FLAIR MR.
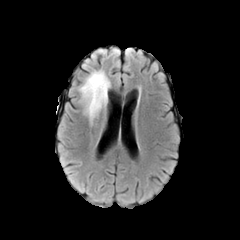
T1-weighted MRI.
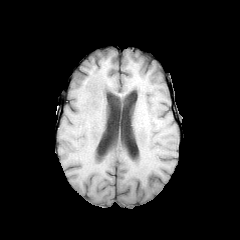
Post-contrast T1-weighted MR.
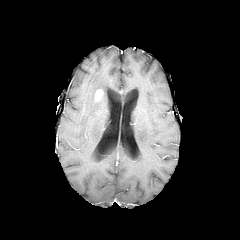
T2-weighted MR.
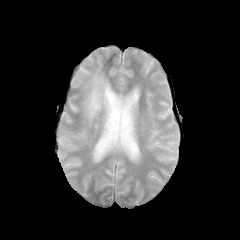
240x240
The edema is bounded by <box>78,68,111,124</box>. The enhancing tumor appears at <box>94,89,103,100</box>.